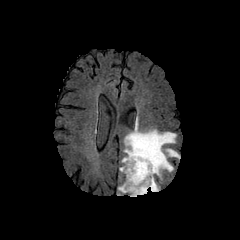
FLAIR MR image.
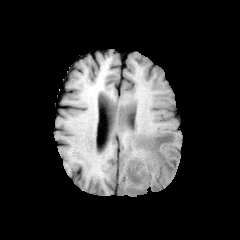
T1-weighted MRI.
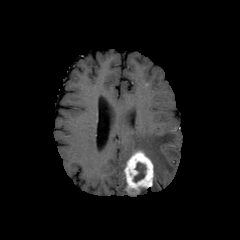
Post-contrast T1-weighted magnetic resonance of the same slice.
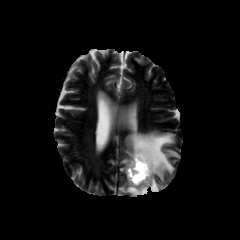
T2-weighted MR image.
Head
Segmented structures:
* edema: l=121, t=116, r=180, b=191; l=118, t=182, r=126, b=195
* non-enhancing tumor core: l=134, t=163, r=144, b=181
* enhancing tumor: l=123, t=149, r=154, b=196